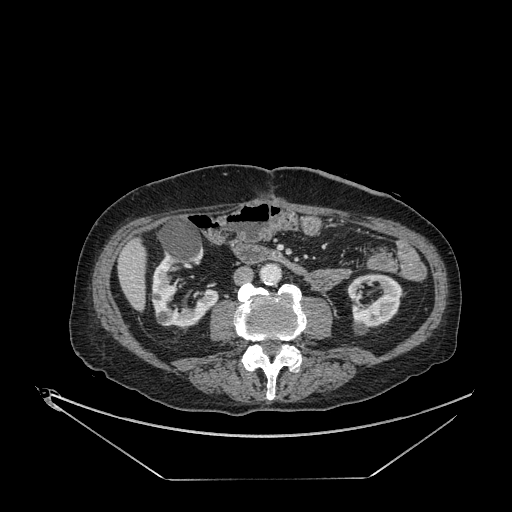

CT slice, 512x512 px
The liver is bounded by region(119, 239, 145, 310). 3 kidney regions are bounded by region(152, 254, 217, 326); region(194, 251, 202, 262); region(348, 274, 401, 326).